CT image.

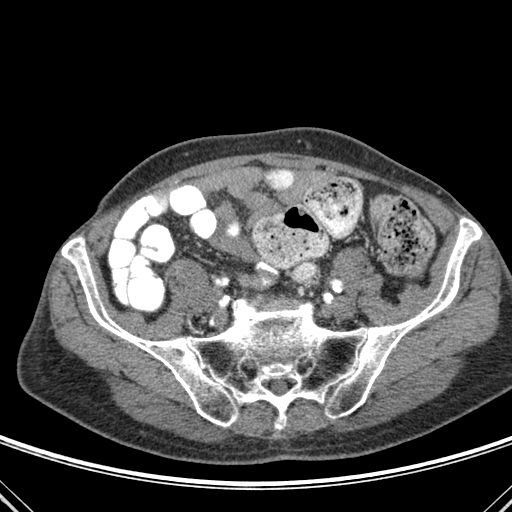 The bone is located at [x1=61, y1=218, x2=481, y2=429].